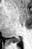
32x49 px. MRI slice. Hippocampus. • posterior hippocampus: box(9, 37, 19, 43)